Field of view 240 mm wide, 1.00 mm slice spacing; Slice 72 of 155; Brain
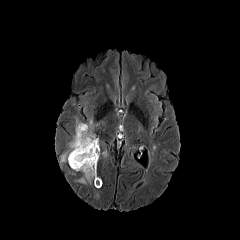
FLAIR MR.
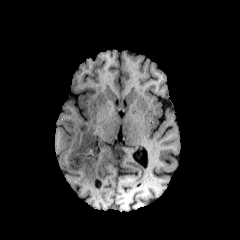
Same slice, T1-weighted MR image.
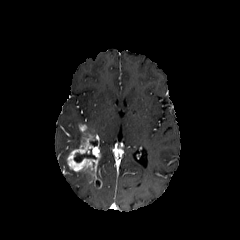
Post-contrast T1-weighted MR image.
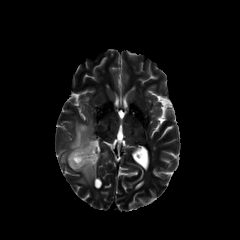
Same slice, T2-weighted MR.
non-enhancing tumor core: [73,149,96,162] | enhancing tumor: [67,124,102,189] | edema: [60,111,98,162], [76,172,90,184]